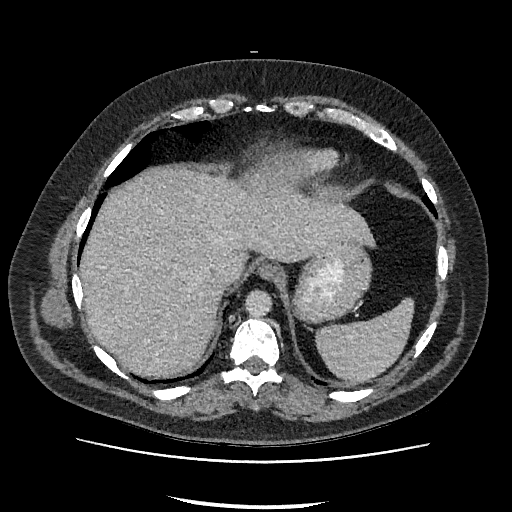 CT image, 512x512 px

Liver = 82, 170, 373, 375.